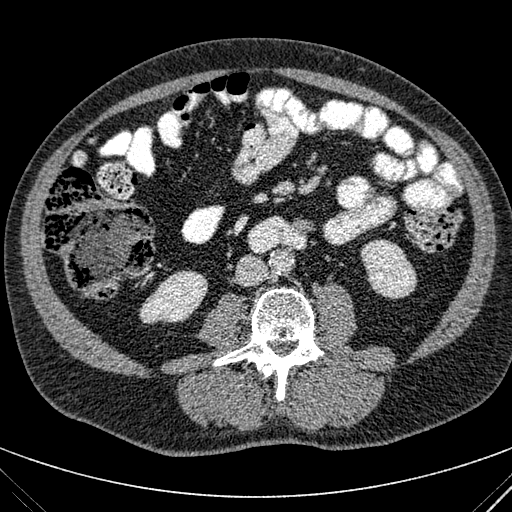 CT slice, Abdomen
2 kidney regions are bounded by (361, 240, 416, 298), (140, 271, 207, 322).